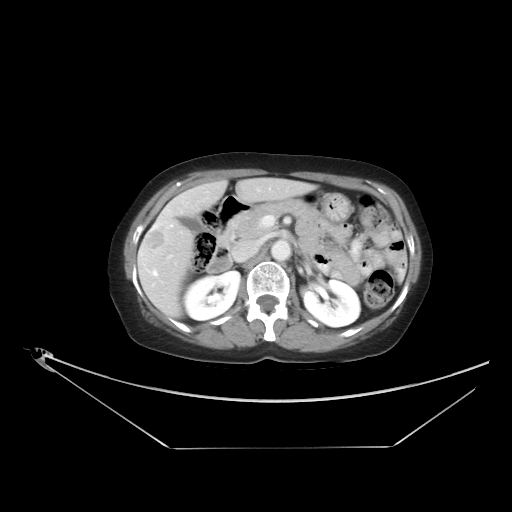
512x512 px. CT image.
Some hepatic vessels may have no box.
Segmented structures:
• liver tumor: left=142, top=228, right=167, bottom=252